CT. Slice index 13. Abdomen.
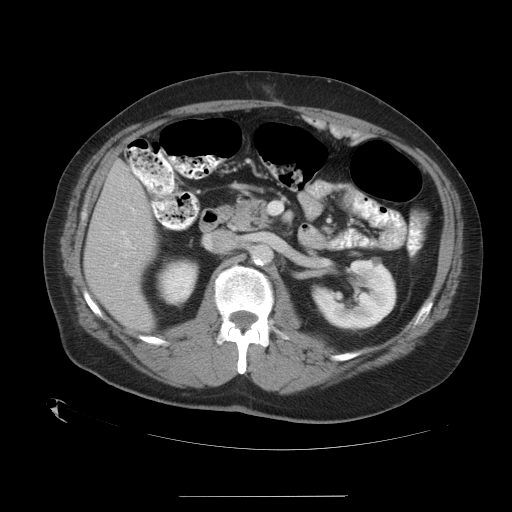

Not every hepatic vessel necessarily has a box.
{
  "hepatic_vessel": [
    "120:253:128:257",
    "114:263:117:266",
    "131:249:134:253",
    "136:231:138:233",
    "126:238:128:240"
  ]
}